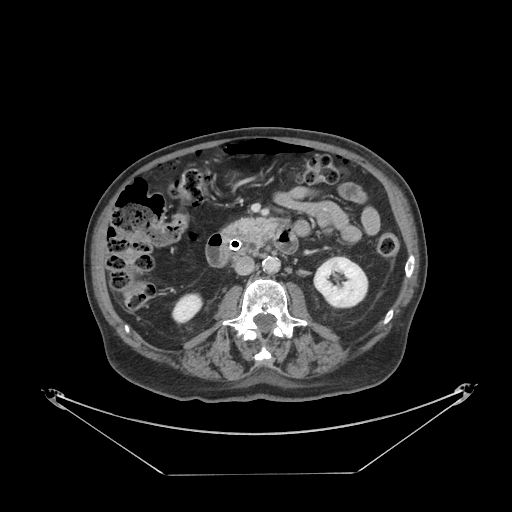 CT
{
  "pancreas": [
    "225 219 273 245"
  ]
}